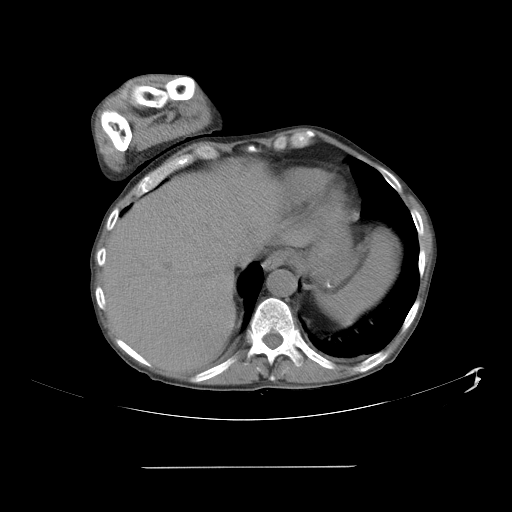 Computed tomography, 512x512 px
Annotated regions:
• spleen: bbox(319, 231, 401, 324)